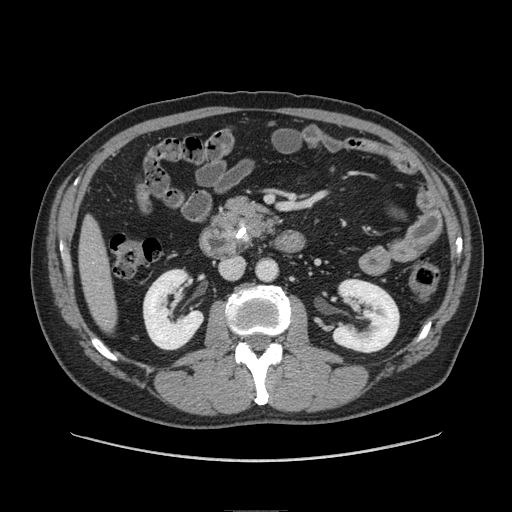

CT image. Image size 512x512.

Pancreas — bbox(208, 194, 285, 250).